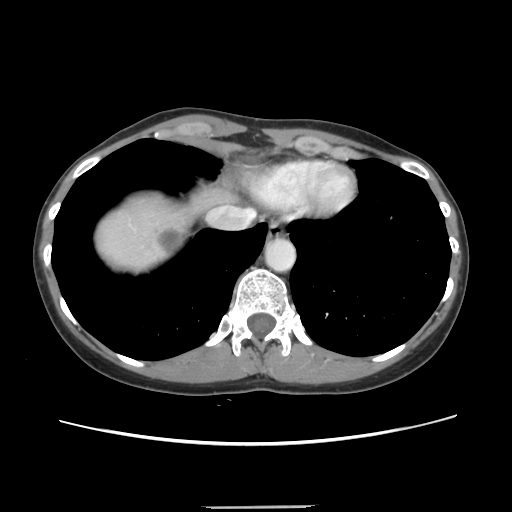 Abdomen; CT scan slice
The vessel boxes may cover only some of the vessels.
The liver tumor lies within (left=158, top=227, right=184, bottom=255).